240x240; Brain
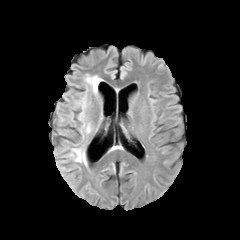
FLAIR magnetic resonance.
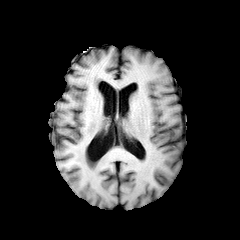
T1-weighted magnetic resonance.
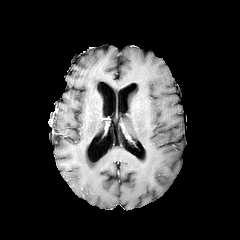
Same slice, post-contrast T1-weighted MR.
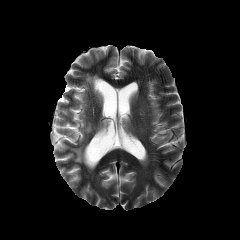
T2-weighted MR image of the same slice.
Edema = l=69, t=74, r=102, b=144; l=68, t=145, r=86, b=164.